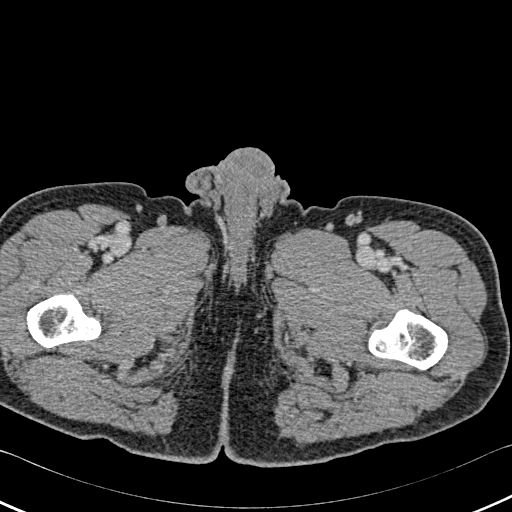
512x512 | CT slice
2 bone regions appear at bbox=[27, 294, 100, 347]; bbox=[369, 309, 447, 369].